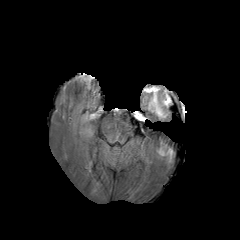
FLAIR MR.
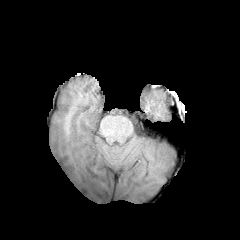
T1-weighted MR.
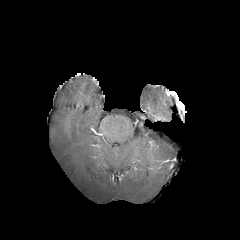
Post-contrast T1-weighted MR image of the same slice.
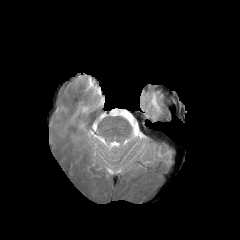
T2-weighted MR of the same slice.
Brain, 240x240
2 edema regions appear at <box>142,86,169,118</box>, <box>158,147,172,162</box>.